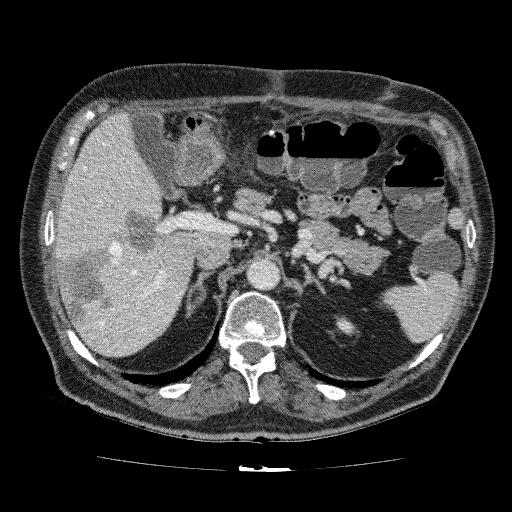
CT image; Abdomen

Kidney — [337,319,353,333].
Liver — [54,112,232,357].
Focal liver lesion — [111,207,162,258], [146,170,153,178], [54,247,113,323].